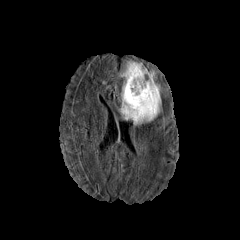
FLAIR magnetic resonance.
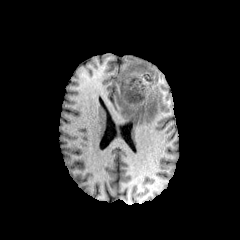
T1-weighted MRI.
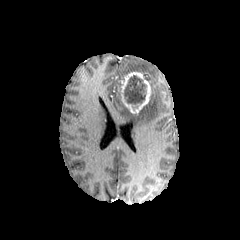
Post-contrast T1-weighted MR image of the same slice.
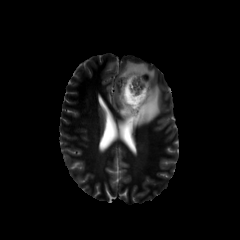
T2-weighted MR.
<segmentation>
  <enhancing_tumor>{"x1": 121, "y1": 71, "x2": 153, "y2": 114}</enhancing_tumor>
  <non-enhancing_tumor_core>{"x1": 122, "y1": 75, "x2": 145, "y2": 104}</non-enhancing_tumor_core>
  <edema>{"x1": 120, "y1": 61, "x2": 154, "y2": 80}, {"x1": 120, "y1": 82, "x2": 161, "y2": 126}</edema>
</segmentation>